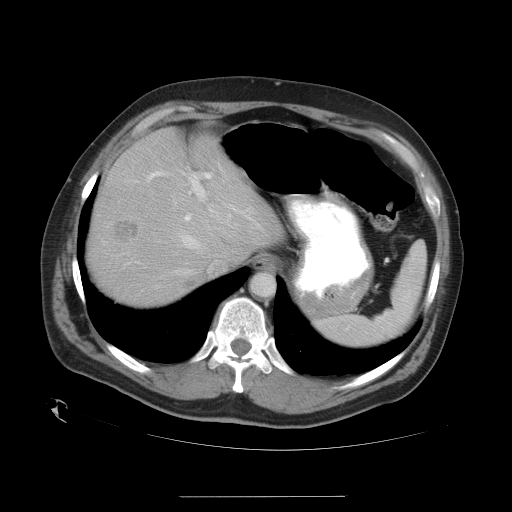 CT scan slice | Image size 512x512
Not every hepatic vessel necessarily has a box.
Liver tumor: <box>115,222,140,242</box>.
Hepatic vessel: <box>180,231,200,248</box>, <box>188,190,191,193</box>, <box>184,184,187,185</box>, <box>188,213,190,214</box>, <box>190,175,202,197</box>, <box>180,171,182,172</box>, <box>146,171,164,181</box>.